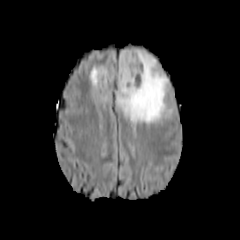
FLAIR MRI.
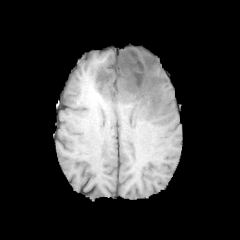
T1-weighted magnetic resonance.
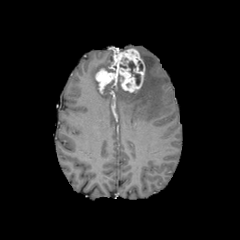
Post-contrast T1-weighted magnetic resonance of the same slice.
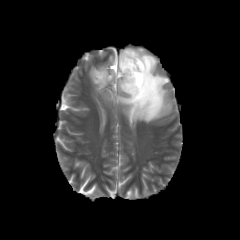
T2-weighted MRI of the same slice.
Head | 240x240
enhancing tumor: l=94, t=49, r=145, b=93 | edema: l=89, t=62, r=108, b=89; l=118, t=50, r=173, b=124 | non-enhancing tumor core: l=127, t=60, r=141, b=85